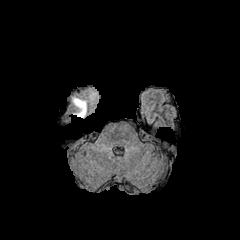
FLAIR MR image.
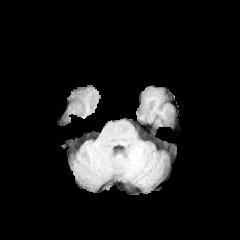
T1-weighted magnetic resonance.
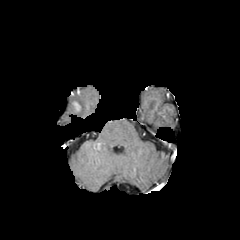
Post-contrast T1-weighted magnetic resonance of the same slice.
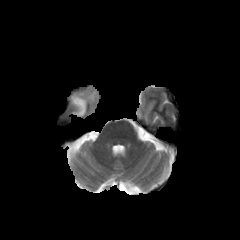
Same slice, T2-weighted MR image.
<segmentation>
  <edema>l=71, t=91, r=96, b=117</edema>
  <enhancing_tumor>l=73, t=101, r=80, b=111</enhancing_tumor>
</segmentation>